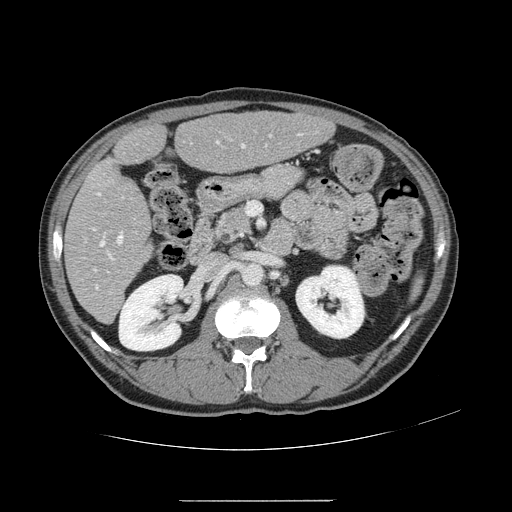 Computed tomography
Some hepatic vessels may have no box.
Hepatic vessel — x1=95, y1=284, x2=97, y2=288; x1=84, y1=239, x2=86, y2=240; x1=91, y1=228, x2=94, y2=229; x1=108, y1=254, x2=114, y2=260; x1=117, y1=231, x2=122, y2=243; x1=242, y1=144, x2=244, y2=146; x1=97, y1=193, x2=99, y2=195; x1=100, y1=240, x2=104, y2=246; x1=217, y1=141, x2=218, y2=143; x1=90, y1=177, x2=92, y2=178; x1=104, y1=234, x2=105, y2=236.